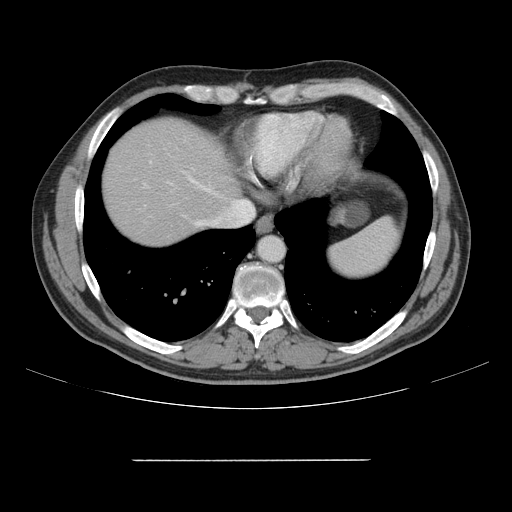

Liver; 512x512; CT slice
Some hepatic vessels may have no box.
Hepatic vessel: bounding box box(184, 216, 186, 217); box(195, 220, 203, 226); box(144, 184, 147, 187).